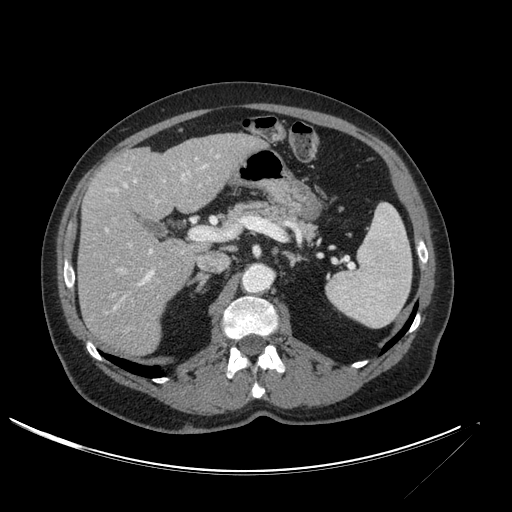
Computed tomography. 512x512 px. {
  "liver": [
    "(left=78, top=134, right=266, bottom=354)"
  ]
}